Computed tomography; 512x512
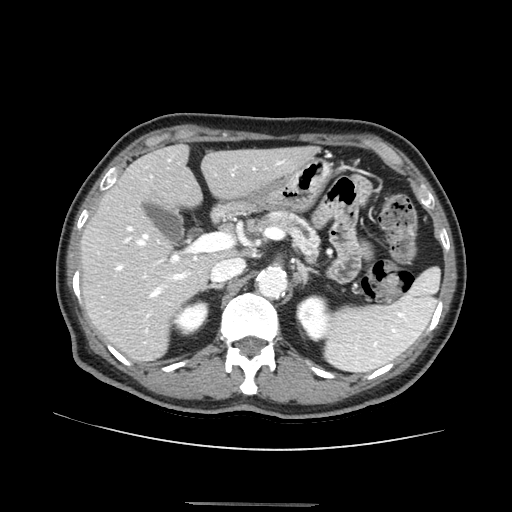 {"pancreatic_tumor": ["box(258, 216, 269, 227)"], "pancreas": ["box(267, 212, 318, 260)"]}